Computed tomography | 512x512 px
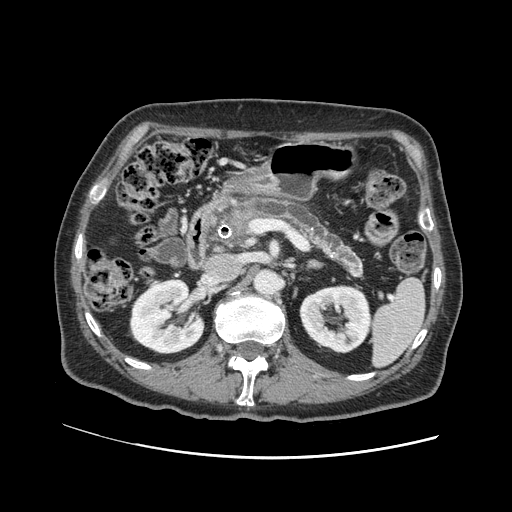 pancreas: (x1=204, y1=194, x2=365, y2=279)